CT | Slice index 396 | Abdomen 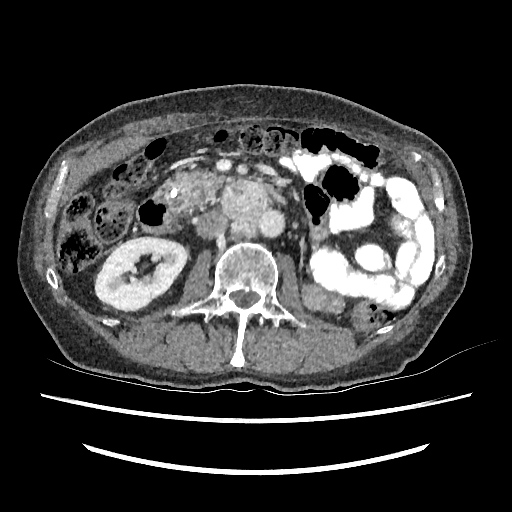
The kidney is located at bbox(95, 237, 186, 310).